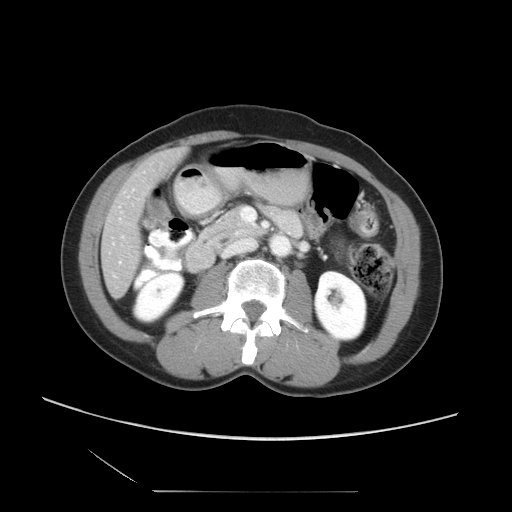 CT image, 512x512 px
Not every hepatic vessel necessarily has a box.
{"hepatic_vessel": ["bbox(121, 236, 123, 237)", "bbox(113, 275, 115, 276)", "bbox(132, 188, 133, 190)", "bbox(124, 191, 128, 196)", "bbox(112, 241, 113, 243)", "bbox(118, 217, 120, 220)", "bbox(118, 261, 120, 262)"]}